FLAIR MR image.
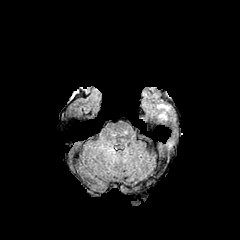
T1-weighted MRI.
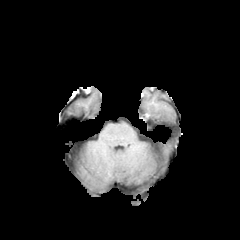
Post-contrast T1-weighted magnetic resonance.
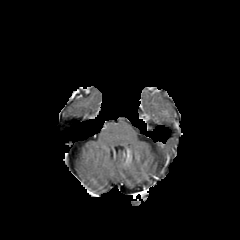
T2-weighted MRI.
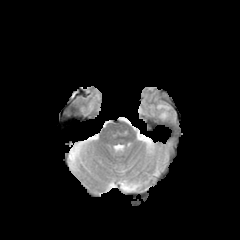
240x240
The edema lies within left=153, top=103, right=170, bottom=120.